Abdomen; CT scan slice; Image size 512x512
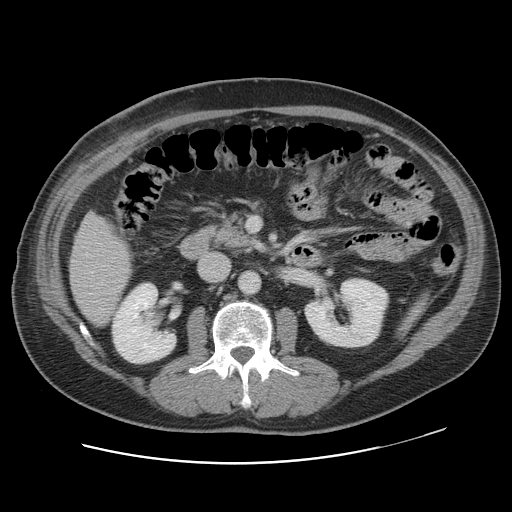 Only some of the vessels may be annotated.
Segmented structures:
* hepatic vessel: bbox=[110, 274, 112, 275]; bbox=[99, 307, 108, 312]; bbox=[100, 280, 104, 285]